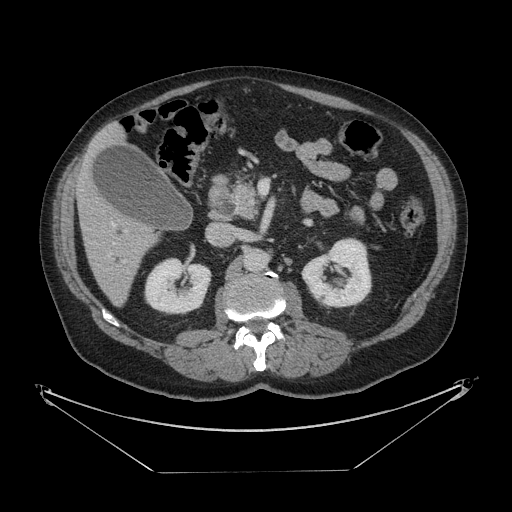
CT image

Pancreatic tumor = [235, 186, 254, 205].
Pancreas = [237, 194, 255, 217].